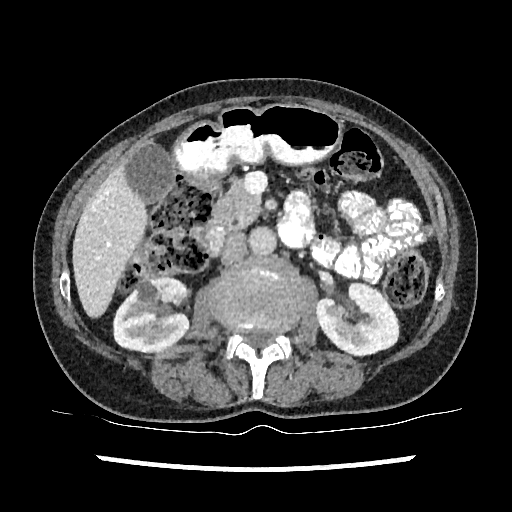
Liver, CT, Image size 512x512

Kidney: 317 284 400 354, 114 278 190 351.
Liver: 73 167 147 317.